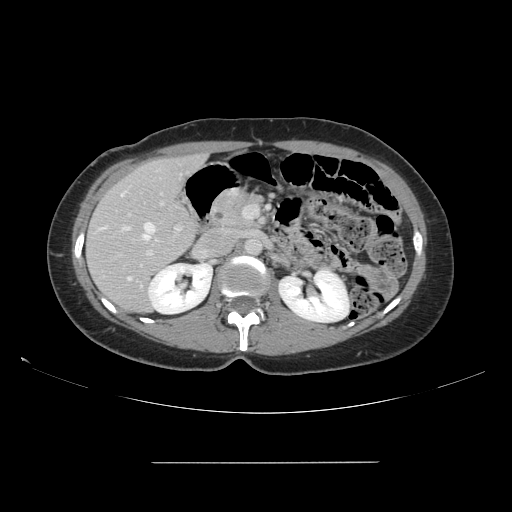
CT slice.
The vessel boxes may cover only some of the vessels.
hepatic vessel: (left=155, top=239, right=157, bottom=240), (left=139, top=282, right=141, bottom=287), (left=121, top=190, right=127, bottom=196), (left=175, top=226, right=180, bottom=232), (left=179, top=173, right=181, bottom=176), (left=127, top=277, right=131, bottom=280), (left=142, top=222, right=155, bottom=239), (left=147, top=251, right=151, bottom=255), (left=160, top=202, right=162, bottom=204), (left=161, top=192, right=162, bottom=194), (left=96, top=226, right=108, bottom=231), (left=120, top=226, right=129, bottom=230)